Slice index 58; 240x240 px
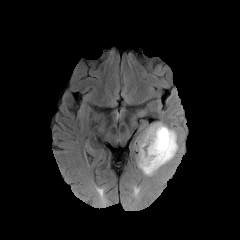
FLAIR MR image.
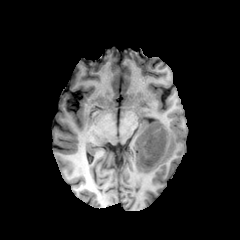
T1-weighted MR image.
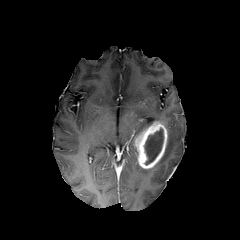
Post-contrast T1-weighted MRI.
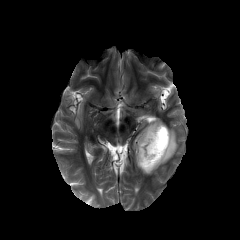
T2-weighted MRI of the same slice.
enhancing tumor: x1=134 y1=121 x2=167 y2=168 | non-enhancing tumor core: x1=144 y1=128 x2=163 y2=164 | edema: x1=136 y1=121 x2=178 y2=175